Abdomen | CT
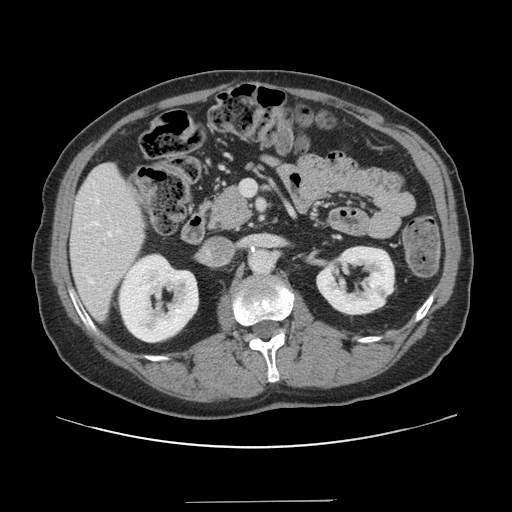

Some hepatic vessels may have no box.
3 hepatic vessel regions are bounded by (241,180,254,195), (108,231,111,236), (89,279,93,283).